Slice 49/104; Field of view 442 mm wide, 2.50 mm slice spacing; Computed tomography; Image size 512x512 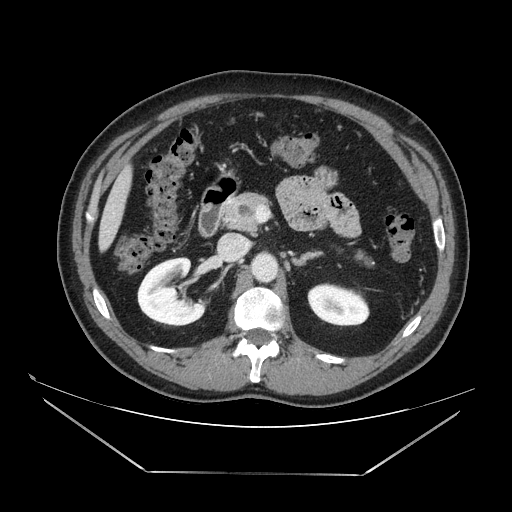

2 pancreas regions appear at [222, 192, 267, 232], [354, 251, 373, 267].